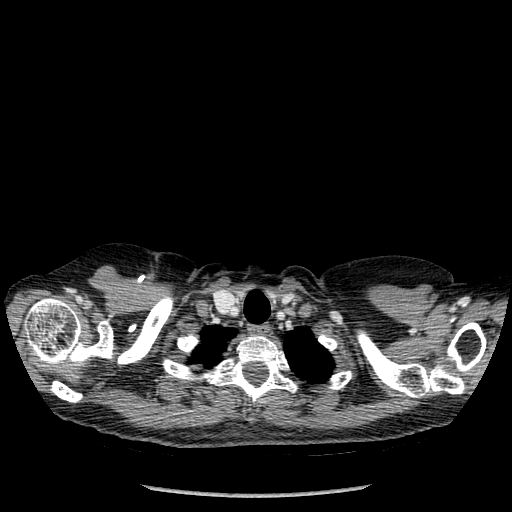 Computed tomography. Chest.

Segmented structures:
• bone: x1=50, y1=381, x2=82, y2=402; x1=162, y1=334, x2=297, y2=402; x1=318, y1=334, x2=337, y2=350; x1=328, y1=371, x2=351, y2=389; x1=24, y1=298, x2=113, y2=366; x1=117, y1=295, x2=173, y2=364; x1=357, y1=330, x2=465, y2=397; x1=446, y1=321, x2=486, y2=374; x1=177, y1=334, x2=198, y2=352
• lung: x1=283, y1=326, x2=334, y2=383; x1=190, y1=325, x2=236, y2=368; x1=244, y1=290, x2=270, y2=323